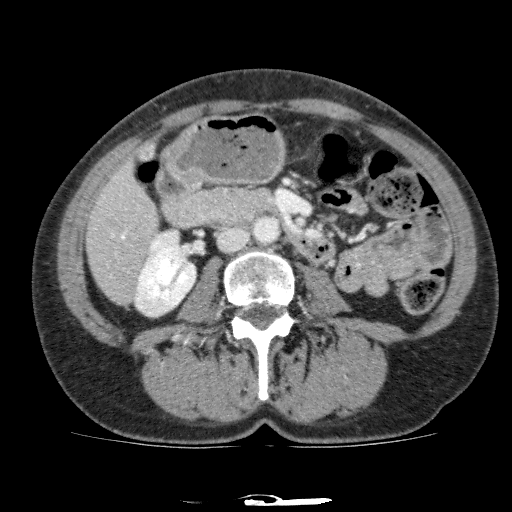

CT
The liver is at (x1=85, y1=158, x2=159, y2=305). The kidney is located at (x1=135, y1=231, x2=195, y2=315).